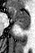 Magnetic resonance; Medial temporal lobe
The anterior hippocampus appears at rect(10, 7, 29, 23). The posterior hippocampus is at rect(17, 24, 29, 30).